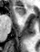 Medial temporal lobe; 40x52; MRI
<segmentation>
  <anterior_hippocampus>bbox=[14, 6, 25, 15]</anterior_hippocampus>
</segmentation>